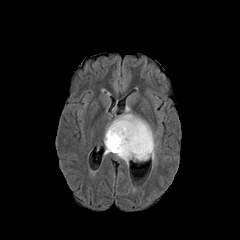
FLAIR MR.
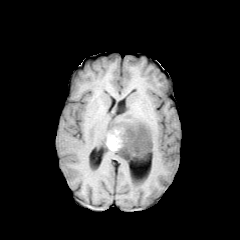
T1-weighted magnetic resonance.
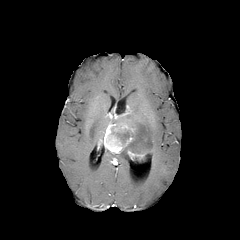
Same slice, post-contrast T1-weighted MR image.
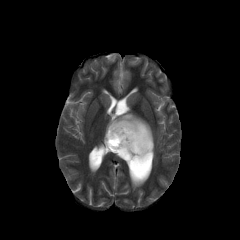
Same slice, T2-weighted magnetic resonance.
Brain
edema:
  - 113,153,129,167
  - 109,99,157,164
enhancing_tumor:
  - 127,150,146,159
  - 104,117,136,153
non-enhancing_tumor_core:
  - 117,124,152,162